Brain
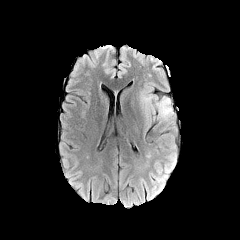
FLAIR magnetic resonance.
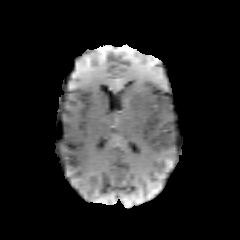
T1-weighted MRI.
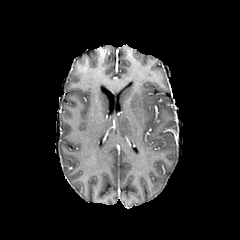
Post-contrast T1-weighted MR image.
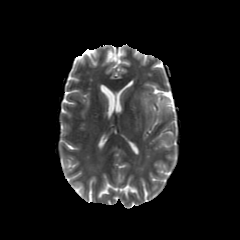
T2-weighted MRI.
edema:
  - [140, 86, 176, 126]